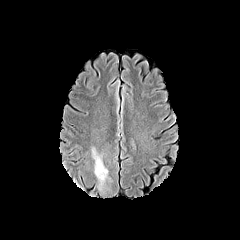
FLAIR MR image.
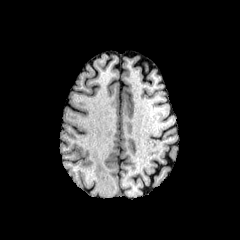
T1-weighted magnetic resonance of the same slice.
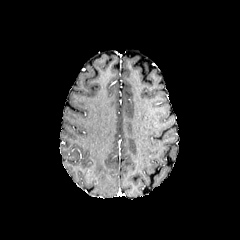
Post-contrast T1-weighted MR image.
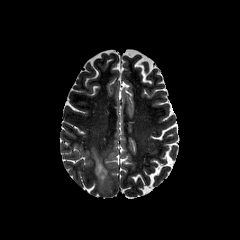
T2-weighted MRI of the same slice.
Image size 240x240
{
  "edema": [
    "left=92, top=149, right=107, bottom=179"
  ]
}